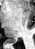
MR image. 35x49 px.

The posterior hippocampus lies within (left=10, top=39, right=14, bottom=41).